Field of view 240x240 mm; 240x240 px; Slice index 83; Head
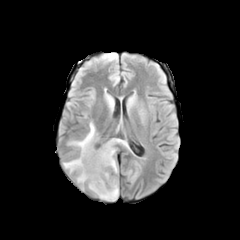
FLAIR MR image.
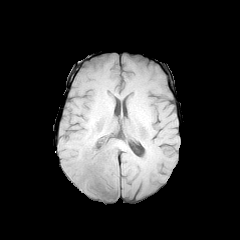
T1-weighted magnetic resonance.
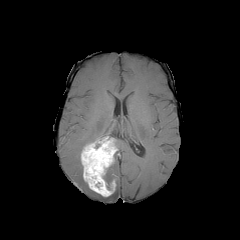
Post-contrast T1-weighted MRI of the same slice.
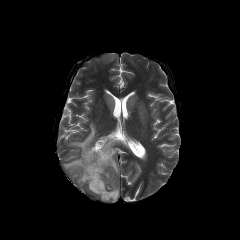
T2-weighted MR of the same slice.
Non-enhancing tumor core: bounding box rect(102, 154, 114, 189).
Enhancing tumor: bounding box rect(81, 137, 116, 196).
Edema: bounding box rect(96, 158, 118, 201); rect(115, 138, 127, 147); rect(63, 157, 87, 187); rect(69, 122, 100, 151).